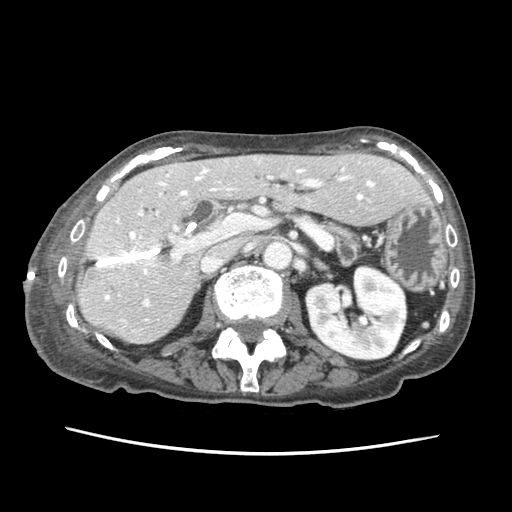

CT slice
The pancreas lies within (left=323, top=221, right=358, bottom=266).